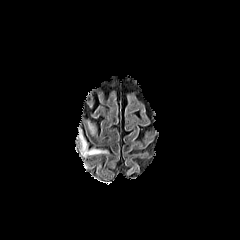
FLAIR magnetic resonance.
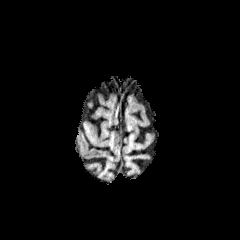
T1-weighted MR.
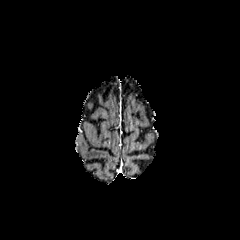
Same slice, post-contrast T1-weighted MR image.
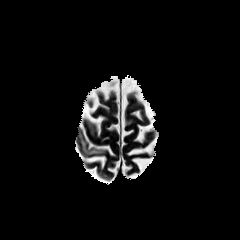
Same slice, T2-weighted MR image.
Image size 240x240
Edema: bounding box [78,130,86,149], [85,148,105,153].